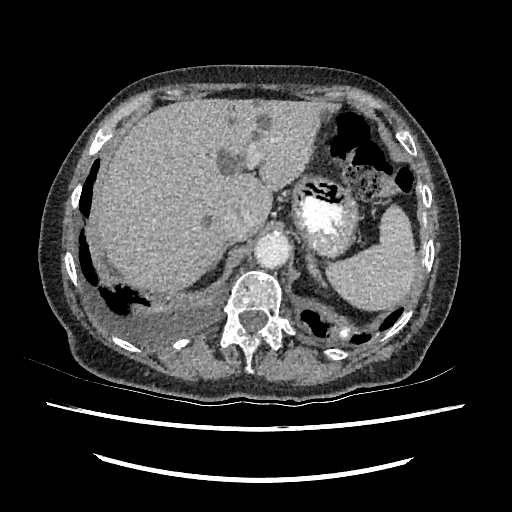 CT slice
Focal liver lesion — [203,215,210,226], [257,116,270,129], [219,151,241,175], [251,131,259,141].
Liver — [98,99,339,293].